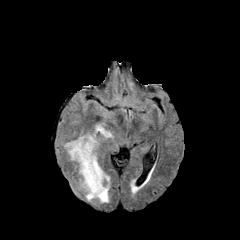
FLAIR MRI.
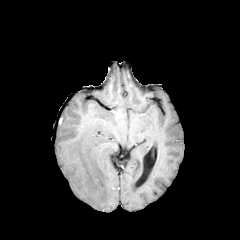
T1-weighted MR.
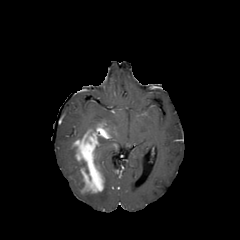
Post-contrast T1-weighted MR image of the same slice.
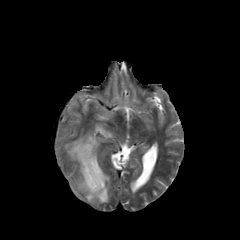
T2-weighted MR.
Non-enhancing tumor core — bbox(80, 160, 88, 173).
Enhancing tumor — bbox(73, 123, 111, 193).
Edema — bbox(84, 146, 110, 204); bbox(63, 140, 84, 190).